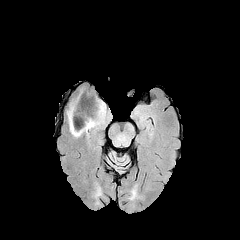
FLAIR MRI.
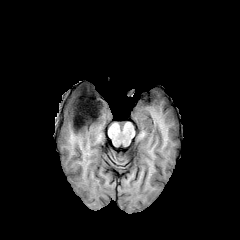
Same slice, T1-weighted MR.
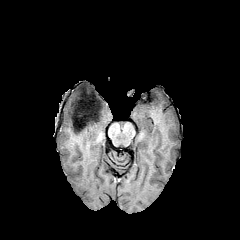
Post-contrast T1-weighted MR image.
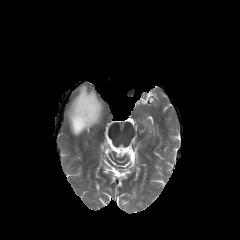
T2-weighted MR image.
Brain.
The edema is bounded by [x1=66, y1=96, x2=105, y2=137]. 2 non-enhancing tumor core regions appear at [x1=72, y1=106, x2=98, y2=128], [x1=93, y1=102, x2=102, y2=113].